CT scan slice; Image width 348 mm; 512x512 px

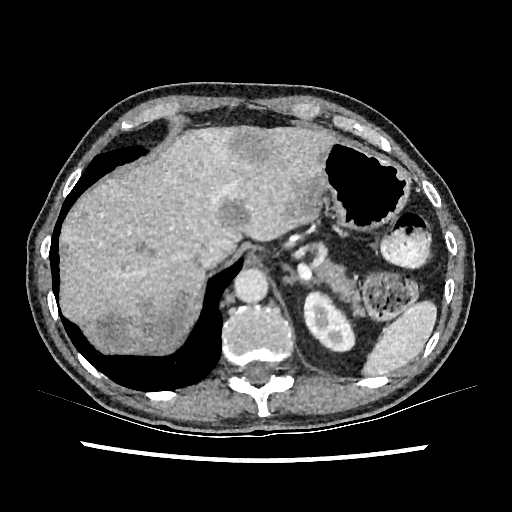
Findings:
* liver lesion: 227:127:277:163, 62:244:68:260, 318:150:326:162, 287:171:323:222, 214:197:251:229, 135:241:154:255, 80:290:199:353
* liver: 61:126:335:322
* kidney: 304:293:353:350